Abdomen, CT
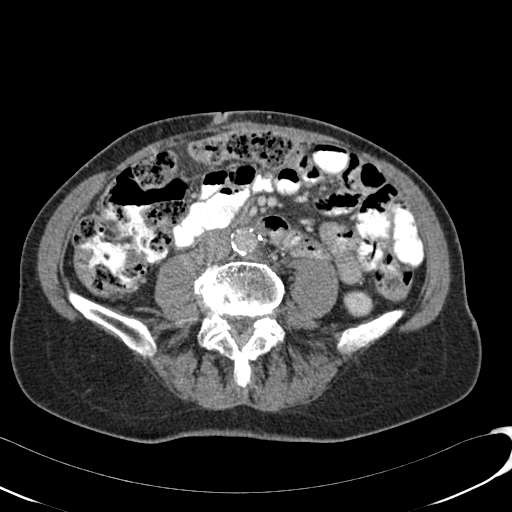

Kidney at (345,292,371,315).